Image size 512x512 | Computed tomography | Field of view 400x400 mm 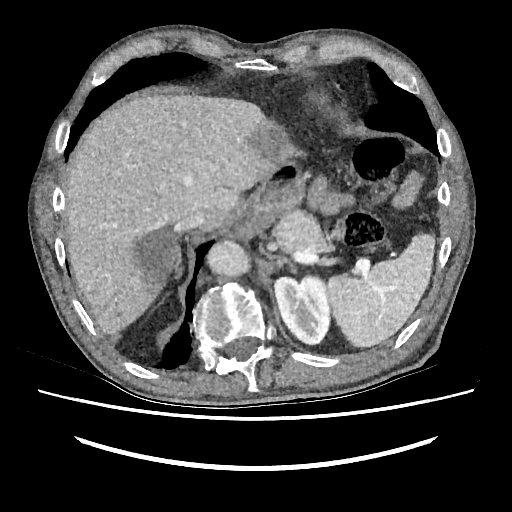 kidney: 275,277,329,344 | focal liver lesion: 248,122,285,159; 125,224,175,292 | liver: 66,94,302,332